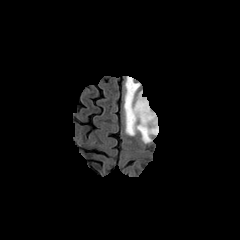
FLAIR MR.
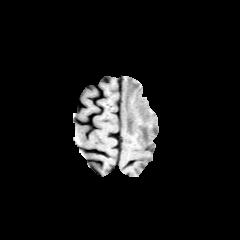
T1-weighted MRI of the same slice.
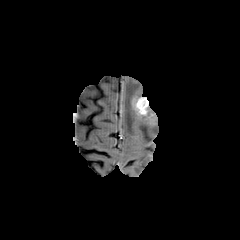
Same slice, post-contrast T1-weighted magnetic resonance.
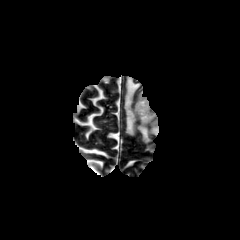
T2-weighted MRI.
Brain | 240x240 px
Enhancing tumor: left=132, top=97, right=155, bottom=124.
Edema: left=123, top=76, right=158, bottom=144.